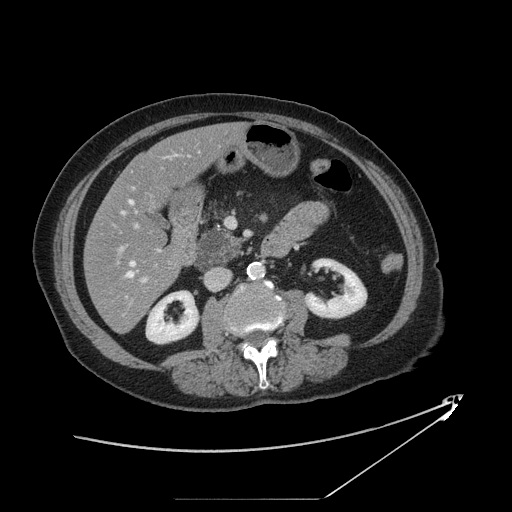
CT image.
Pancreas = (199,229,244,262).
Pancreatic tumor = (195,232,235,269).